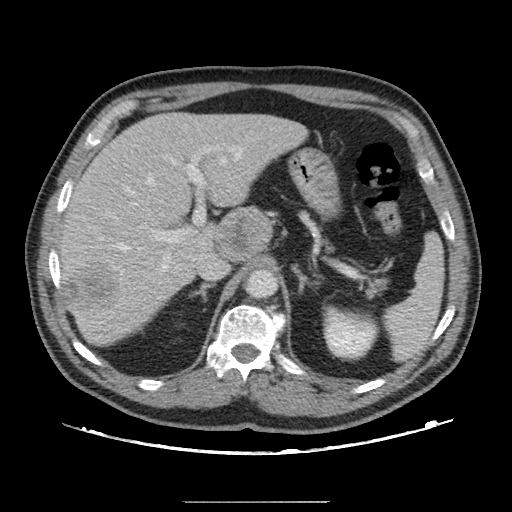 Computed tomography. Abdomen. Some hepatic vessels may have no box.
Liver tumor — rect(63, 263, 123, 310).
Hepatic vessel — rect(147, 273, 154, 281); rect(222, 160, 224, 161); rect(139, 283, 146, 288); rect(156, 253, 170, 275); rect(109, 212, 118, 223); rect(193, 156, 197, 160); rect(138, 248, 142, 249); rect(162, 154, 181, 165); rect(137, 224, 177, 243); rect(182, 165, 188, 172); rect(113, 243, 130, 250); rect(147, 174, 154, 185); rect(122, 231, 126, 234); rect(229, 147, 242, 160); rect(204, 146, 218, 151).